Slice index 53.
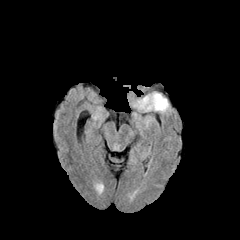
FLAIR magnetic resonance.
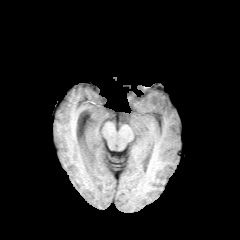
T1-weighted MRI.
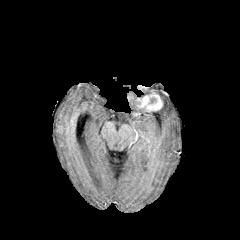
Post-contrast T1-weighted MR image.
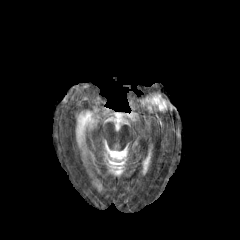
Same slice, T2-weighted MRI.
The enhancing tumor lies within bbox=[137, 94, 162, 110]. 2 edema regions are bounded by bbox=[149, 92, 170, 112]; bbox=[131, 100, 148, 111].